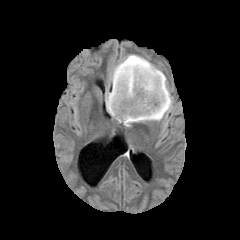
FLAIR MRI.
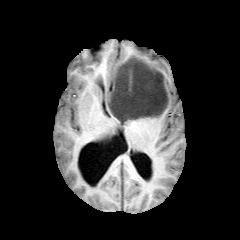
T1-weighted MR image.
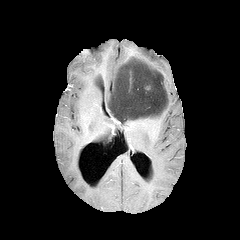
Post-contrast T1-weighted MR of the same slice.
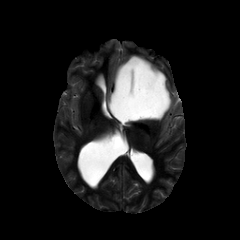
T2-weighted MR image.
Head; 240x240
Edema at bbox=[104, 52, 173, 128].
Non-enhancing tumor core at bbox=[108, 57, 168, 123].